Abdomen, CT image
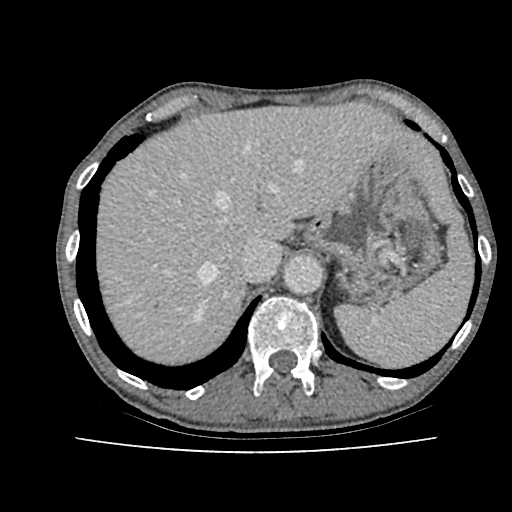
Liver = x1=438 y1=194 x2=450 y2=216, x1=94 y1=104 x2=440 y2=364.